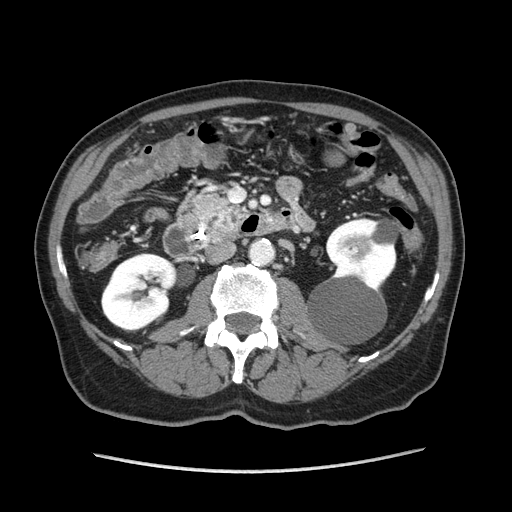
CT image. Image size 512x512. pancreas:
  - box(184, 195, 247, 240)
pancreatic_tumor:
  - box(218, 215, 238, 232)